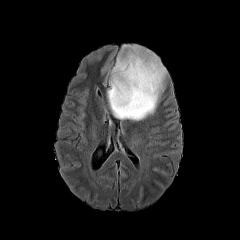
FLAIR MRI.
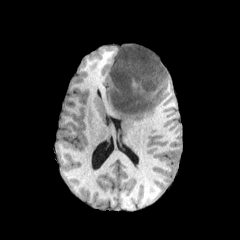
T1-weighted MR of the same slice.
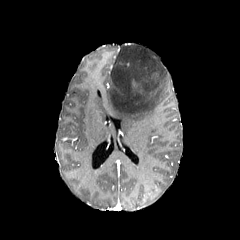
Post-contrast T1-weighted MR image.
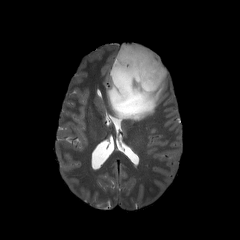
T2-weighted MRI.
The edema lies within box=[106, 55, 166, 122].